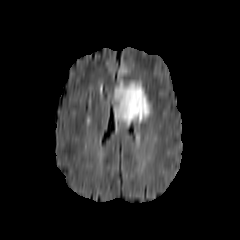
FLAIR MR.
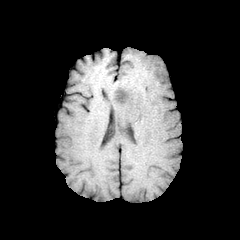
T1-weighted magnetic resonance of the same slice.
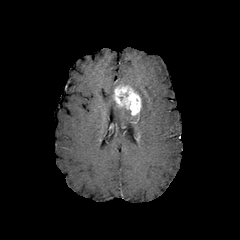
Post-contrast T1-weighted MRI.
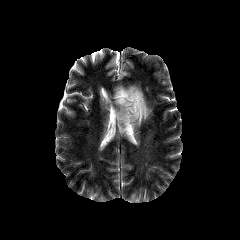
T2-weighted MR image.
Brain. 240x240 px.
<segmentation>
  <enhancing_tumor>bbox=[113, 85, 142, 118]</enhancing_tumor>
  <edema>bbox=[119, 66, 126, 84]; bbox=[114, 82, 151, 128]</edema>
</segmentation>